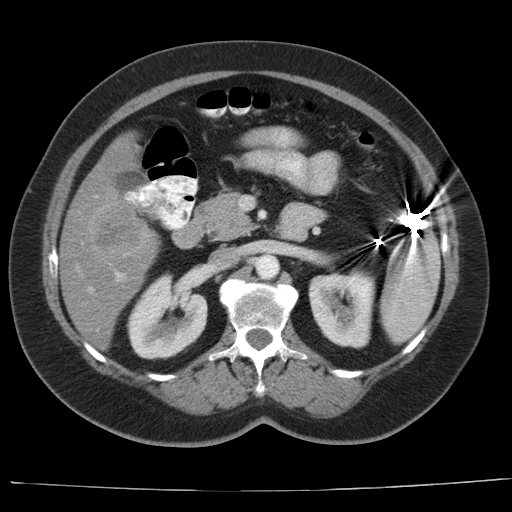

CT scan slice | Liver
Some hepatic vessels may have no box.
{"liver_tumor": ["x1=85 y1=201 x2=149 y2=257"], "hepatic_vessel": ["x1=116 y1=272 x2=122 y2=280", "x1=88 y1=288 x2=92 y2=291"]}